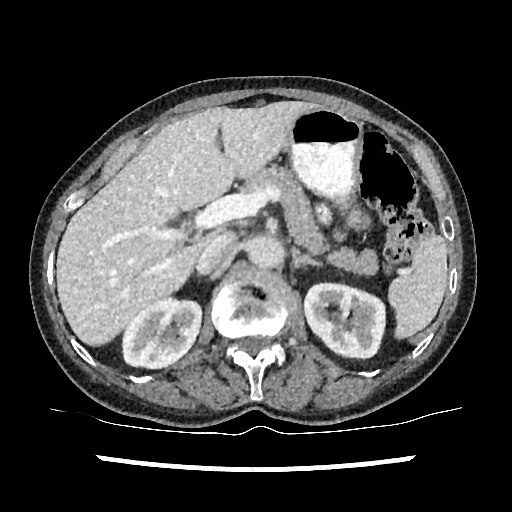 512x512. CT scan slice.
Kidney = 305 284 384 358, 123 299 201 370.
Liver = 58 102 317 344.